Slice 490/986 | CT
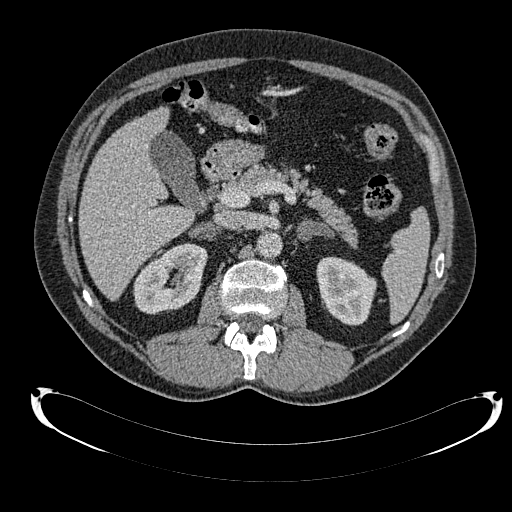

Annotated regions:
* liver: 79, 108, 194, 299
* kidney: 317, 257, 375, 324; 134, 244, 206, 313